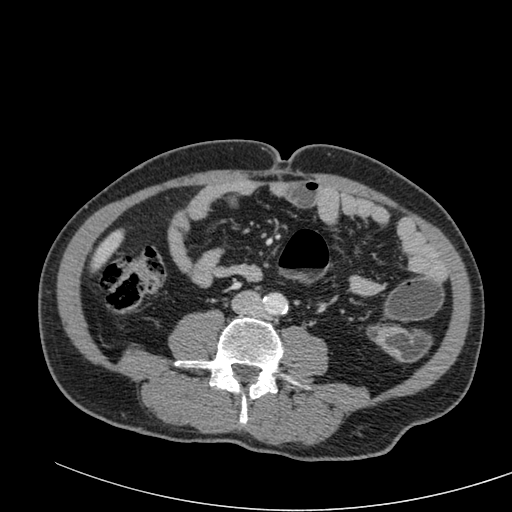

CT slice; Abdomen

The liver lies within (x1=94, y1=231, x2=121, y2=262).